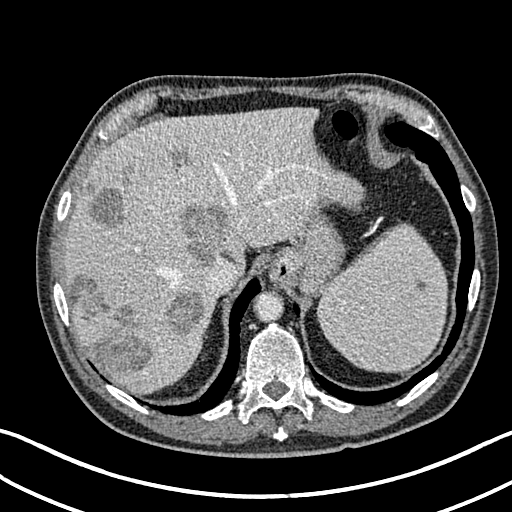

CT image
<segmentation>
  <liver>64 108 364 392, 71 305 117 351</liver>
  <liver_lesion>87 188 125 229, 169 150 190 167, 120 166 132 184, 67 277 151 376, 167 288 203 335, 180 204 235 266</liver_lesion>
</segmentation>